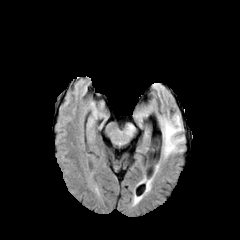
FLAIR MR image.
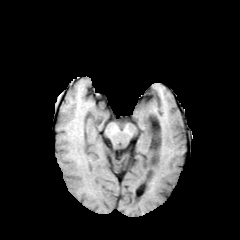
Same slice, T1-weighted MRI.
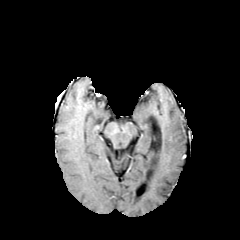
Post-contrast T1-weighted magnetic resonance.
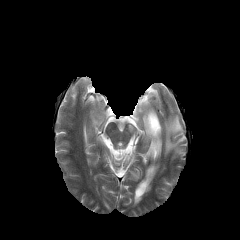
T2-weighted MR.
Edema: x1=162 y1=116 x2=182 y2=156.